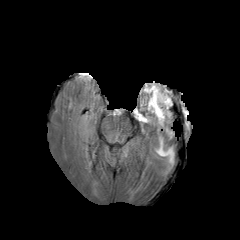
FLAIR MRI.
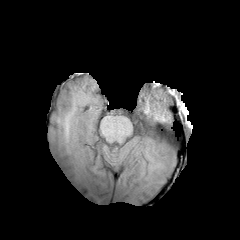
T1-weighted MRI of the same slice.
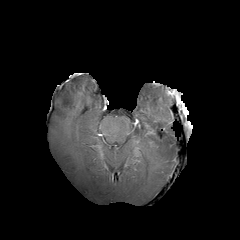
Same slice, post-contrast T1-weighted MRI.
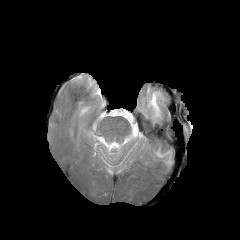
Same slice, T2-weighted MRI.
2 edema regions appear at 140 85 171 122, 154 139 174 169.